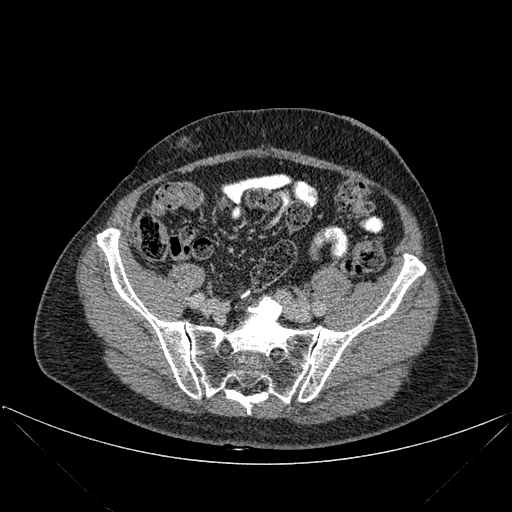

Computed tomography

Bone = box=[225, 389, 267, 413]; box=[97, 228, 425, 402].